CT. Pelvis.
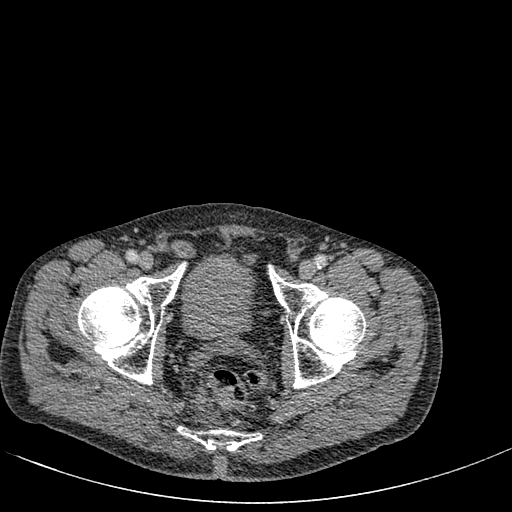

<segmentation>
  <urinary_bladder>(174,249,258,342)</urinary_bladder>
</segmentation>